Slice 96/155; Brain
FLAIR MRI.
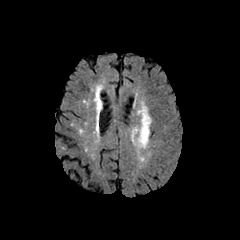
T1-weighted MRI.
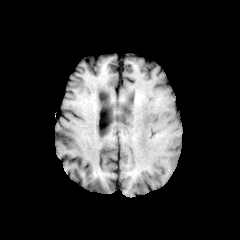
Post-contrast T1-weighted MRI.
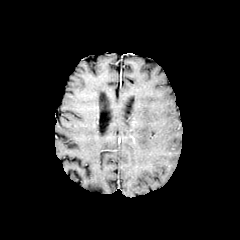
T2-weighted MRI.
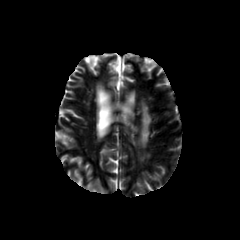
Edema: 131, 101, 151, 148.